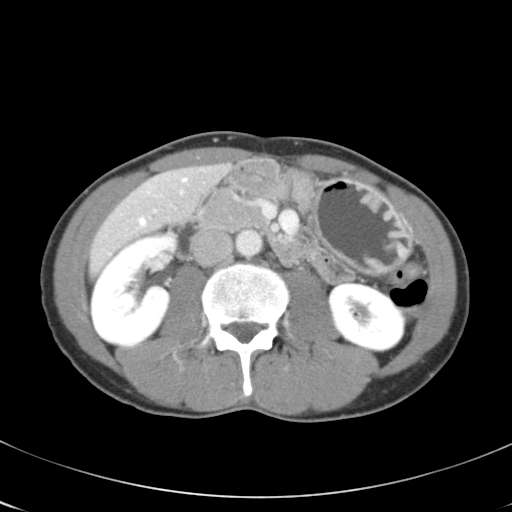
CT scan slice
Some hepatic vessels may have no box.
3 hepatic vessel regions are located at l=183, t=178, r=186, b=180; l=140, t=219, r=145, b=225; l=181, t=190, r=183, b=193.